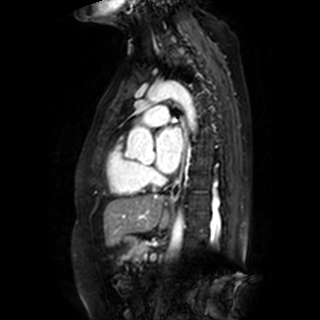 MR image | Image size 320x320
Left atrium at box(156, 127, 182, 173).